Lower abdomen. CT. Field of view 429x429 mm. 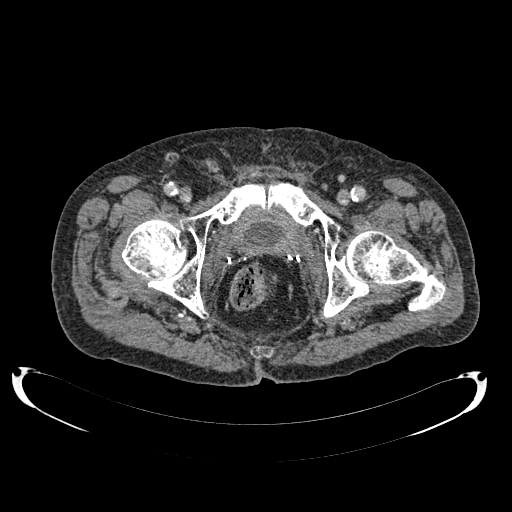

{"urinary_bladder": [{"x1": 245, "y1": 222, "x2": 282, "y2": 245}]}